512x512. CT slice.
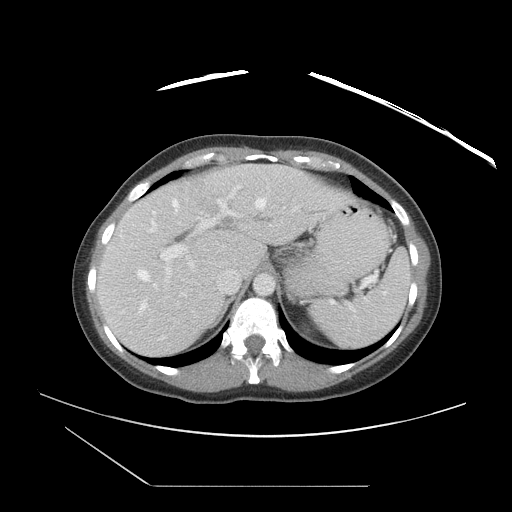

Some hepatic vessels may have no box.
* hepatic vessel: [161, 245, 187, 281], [154, 284, 156, 286], [198, 199, 236, 229], [218, 270, 239, 291], [140, 300, 146, 310], [172, 199, 178, 212], [159, 336, 165, 338], [149, 218, 156, 231], [186, 254, 189, 258], [294, 207, 296, 210], [256, 198, 266, 209], [137, 270, 149, 281]
* liver tumor: [194, 192, 216, 216]